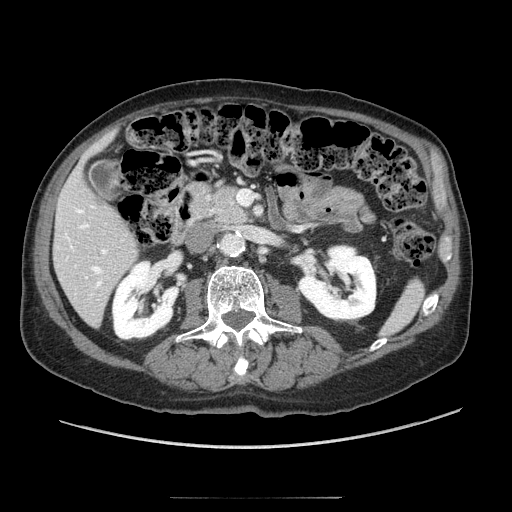 CT image; Abdomen

The pancreatic tumor appears at <bbox>217, 189, 235, 207</bbox>. The pancreas is located at <bbox>210, 187, 246, 223</bbox>.